Slice 113/155 | 240x240
FLAIR MRI.
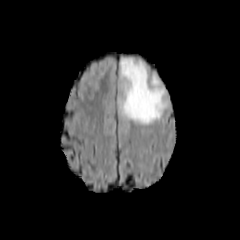
T1-weighted magnetic resonance.
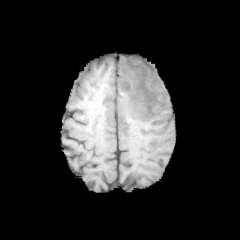
Post-contrast T1-weighted MR image.
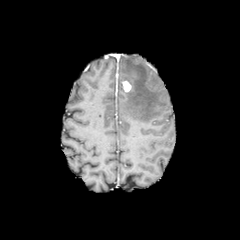
T2-weighted MR image.
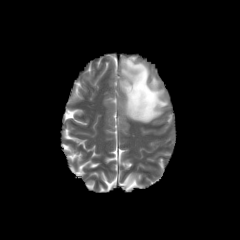
<segmentation>
  <enhancing_tumor>bbox=[122, 80, 131, 91]</enhancing_tumor>
  <edema>bbox=[120, 58, 167, 123]</edema>
</segmentation>